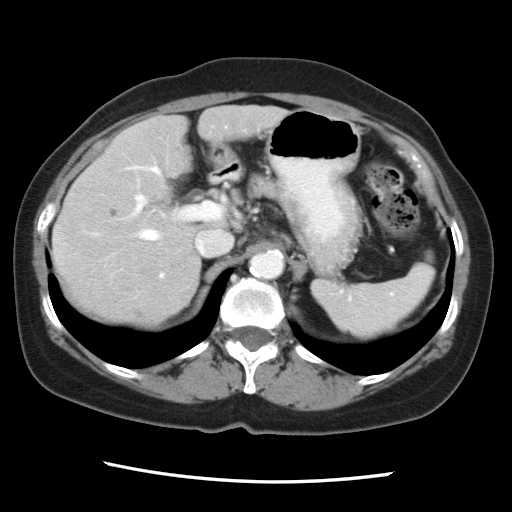

512x512. CT scan slice. Abdomen.
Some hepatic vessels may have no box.
{
  "hepatic_vessel": [
    "box(134, 227, 162, 240)",
    "box(161, 213, 164, 216)",
    "box(123, 177, 147, 220)",
    "box(95, 233, 97, 234)",
    "box(196, 230, 231, 254)",
    "box(171, 198, 223, 221)"
  ]
}